CT scan slice, Abdomen
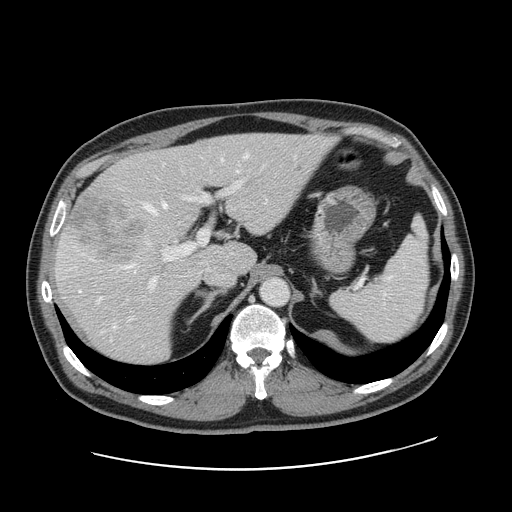

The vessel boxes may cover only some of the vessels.
The liver tumor is bounded by l=69, t=196, r=141, b=267. The principal 15 hepatic vessel regions (of 17) appear at l=265, t=199, r=266, b=202; l=181, t=190, r=212, b=202; l=128, t=317, r=133, b=320; l=244, t=153, r=247, b=158; l=294, t=156, r=295, b=158; l=149, t=276, r=157, b=288; l=237, t=169, r=240, b=171; l=221, t=158, r=223, b=160; l=161, t=226, r=223, b=259; l=218, t=181, r=241, b=194; l=223, t=206, r=234, b=213; l=146, t=240, r=150, b=243; l=144, t=203, r=157, b=214; l=162, t=202, r=166, b=207; l=126, t=265, r=136, b=271.